Field of view 339 mm wide, 0.80 mm slice spacing; CT slice 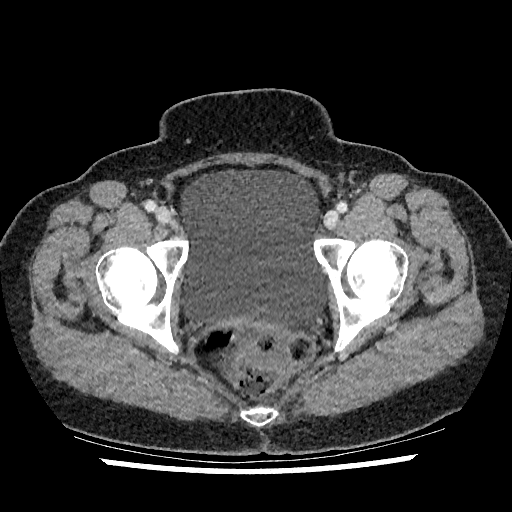

The urinary bladder is at box=[181, 169, 328, 330].